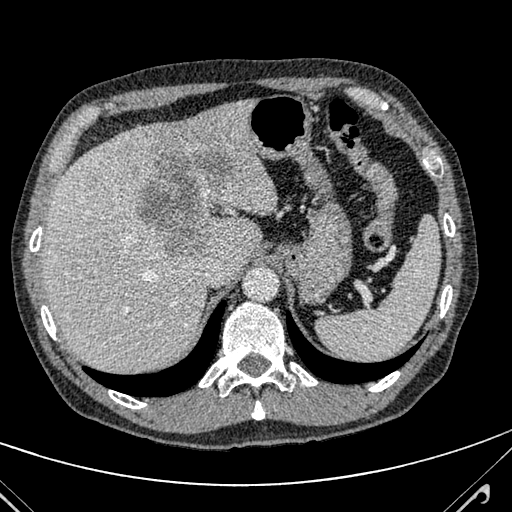

CT image

Segmented structures:
• liver: l=43, t=100, r=276, b=371
• focal liver lesion: l=136, t=143, r=231, b=260